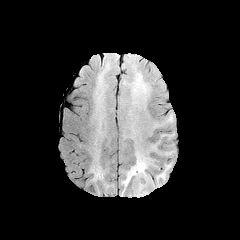
FLAIR MR image.
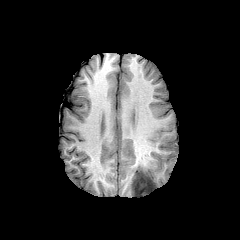
T1-weighted MR.
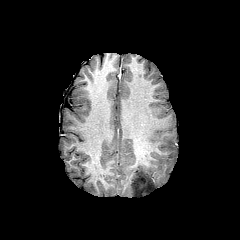
Same slice, post-contrast T1-weighted MRI.
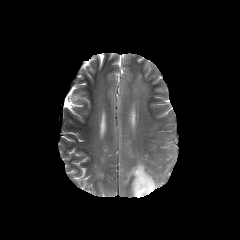
T2-weighted MR image.
Head
Edema: bounding box 156,164,171,182; 122,154,153,195.
Non-enhancing tumor core: bounding box 133,168,153,194.